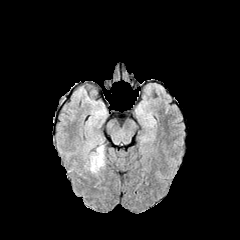
FLAIR magnetic resonance.
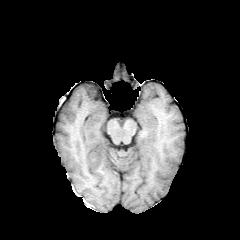
Same slice, T1-weighted MRI.
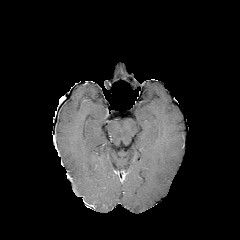
Same slice, post-contrast T1-weighted MR.
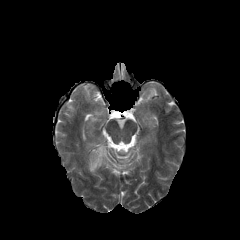
T2-weighted MRI.
The edema appears at [x1=82, y1=141, x2=106, y2=176].